Image size 512x512, Computed tomography

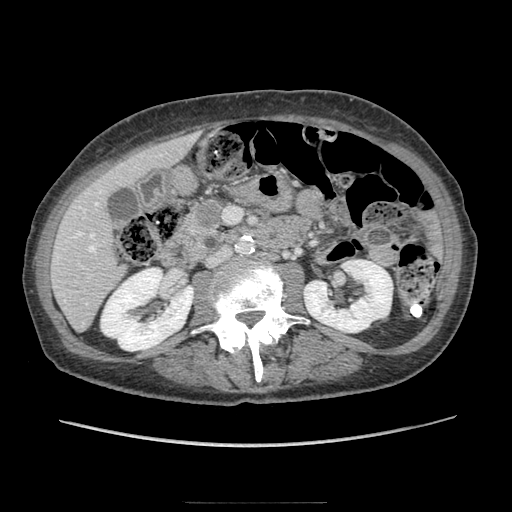
The pancreatic tumor appears at 195,202,221,228. 2 pancreas regions are bounded by 176,209,234,258; 204,199,224,212.